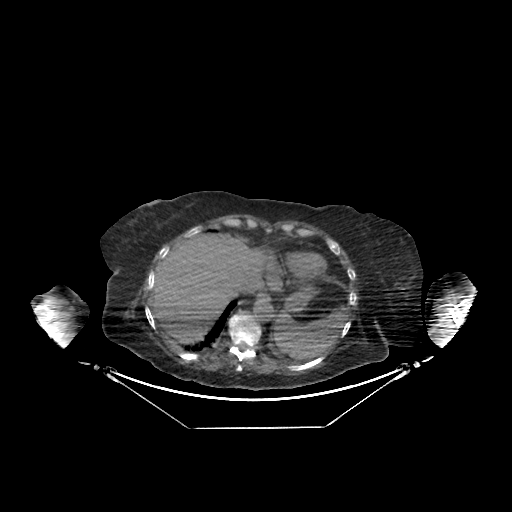 CT scan slice, Liver, Image size 512x512
liver: [x1=152, y1=232, x2=267, y2=351]